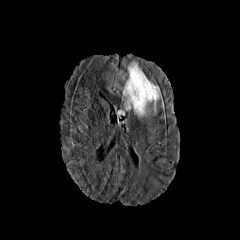
FLAIR MR image.
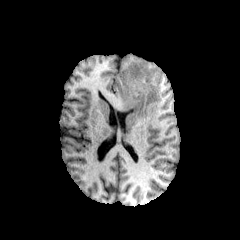
Same slice, T1-weighted MR.
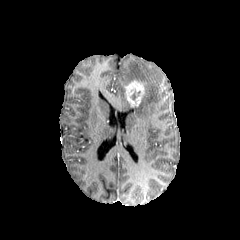
Post-contrast T1-weighted MR.
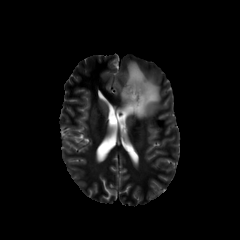
T2-weighted MR.
Head
Annotated regions:
- edema: box=[127, 62, 161, 118]; box=[124, 99, 131, 111]
- enhancing tumor: box=[124, 80, 146, 107]